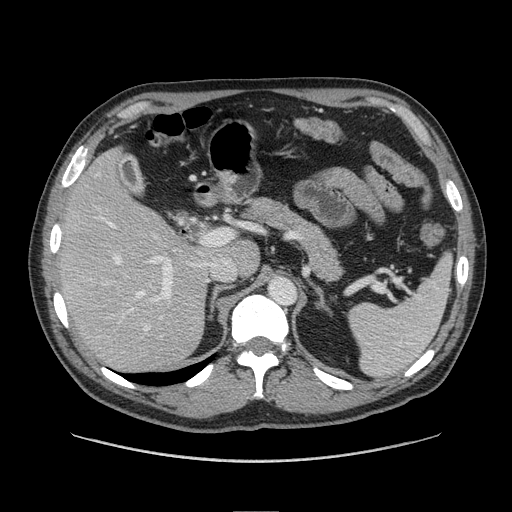

Abdomen, Computed tomography, 512x512

pancreas:
  - box(239, 194, 349, 284)